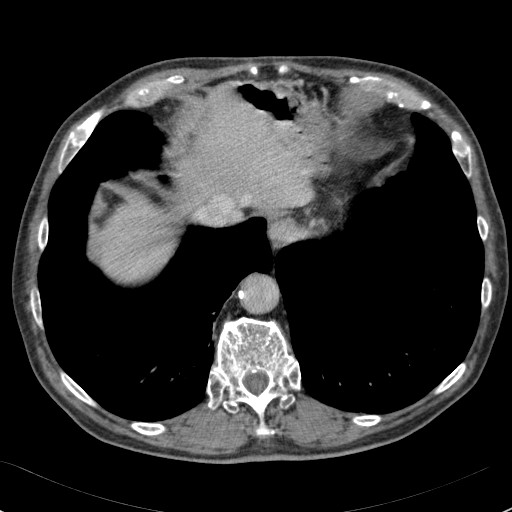
CT. Liver. 512x512.
{"liver": [{"x1": 177, "y1": 133, "x2": 222, "y2": 203}, {"x1": 98, "y1": 201, "x2": 166, "y2": 274}, {"x1": 211, "y1": 100, "x2": 241, "y2": 105}, {"x1": 228, "y1": 106, "x2": 254, "y2": 164}]}